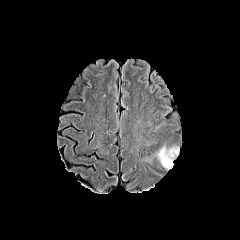
FLAIR MR.
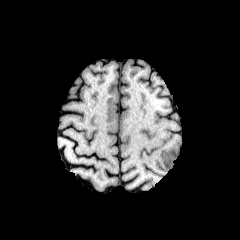
Same slice, T1-weighted MR.
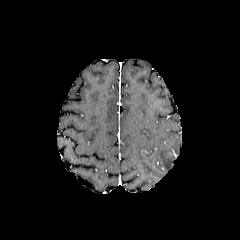
Same slice, post-contrast T1-weighted MR.
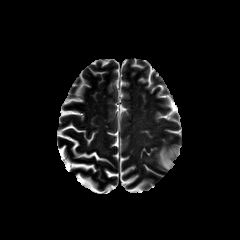
T2-weighted MR.
<segmentation>
  <edema>left=159, top=150, right=172, bottom=168</edema>
</segmentation>